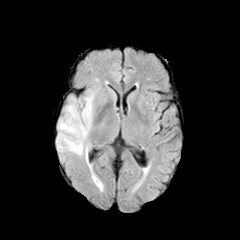
FLAIR MRI.
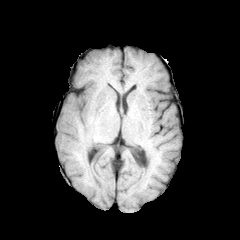
Same slice, T1-weighted magnetic resonance.
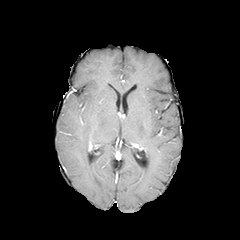
Post-contrast T1-weighted MR image of the same slice.
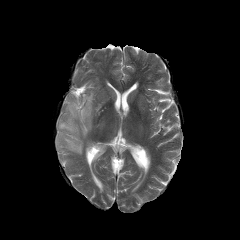
T2-weighted MR image.
- edema: bbox=[56, 89, 96, 161]